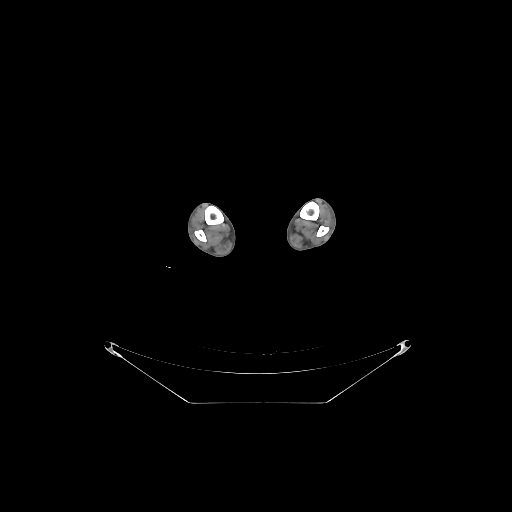

CT slice.

4 bone regions are located at bbox(205, 206, 223, 224); bbox(194, 230, 206, 241); bbox(316, 226, 328, 236); bbox(300, 201, 319, 220).